Field of view 383 mm wide, 1.50 mm slice spacing | Computed tomography | Abdomen

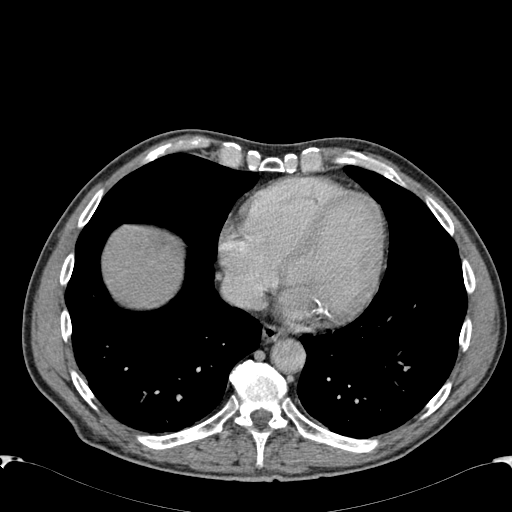 The liver is located at rect(103, 227, 183, 308).